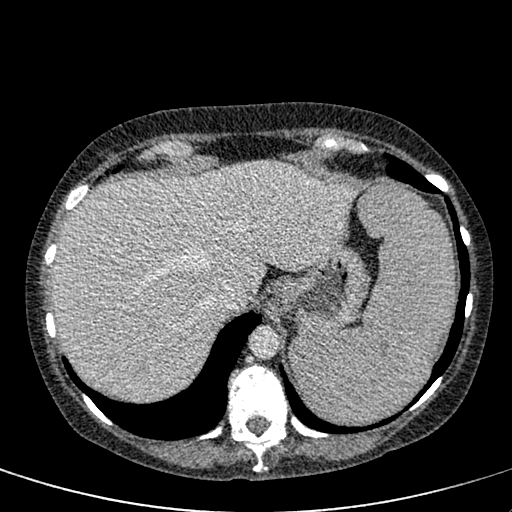 CT, Liver
Liver — left=55, top=162, right=355, bottom=400.